Abdomen. CT scan slice. Slice index 79. Image size 512x512.
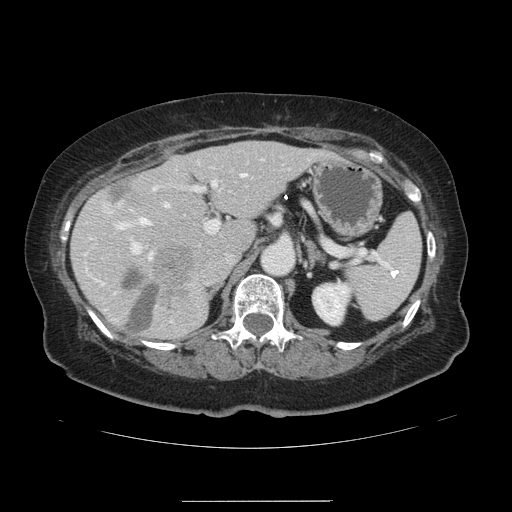 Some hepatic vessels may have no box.
<segmentation>
  <liver_tumor>x1=123, y1=271, x2=143, y2=289; x1=103, y1=179, x2=142, y2=207; x1=129, y1=245, x2=193, y2=333</liver_tumor>
  <hepatic_vessel>x1=148, y1=252, x2=151, y2=258; x1=204, y1=219, x2=218, y2=232; x1=262, y1=158, x2=263, y2=159; x1=131, y1=241, x2=139, y2=253; x1=115, y1=223, x2=128, y2=228; x1=151, y1=186, x2=157, y2=189; x1=189, y1=185, x2=205, y2=190; x1=241, y1=173, x2=245, y2=176; x1=164, y1=203, x2=168, y2=206; x1=134, y1=218, x2=150, y2=224; x1=211, y1=180, x2=216, y2=185</hepatic_vessel>
</segmentation>